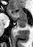 MR. Medial temporal lobe.

The anterior hippocampus is located at (8, 9, 27, 20). The posterior hippocampus is located at (17, 21, 27, 27).